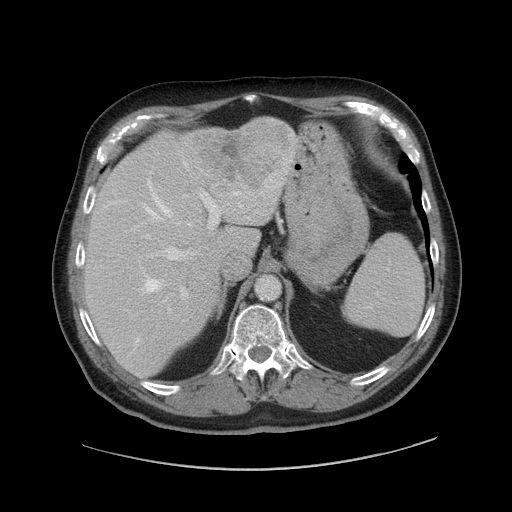
512x512. Computed tomography. Liver.

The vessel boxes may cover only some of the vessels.
Liver tumor: left=188, top=120, right=293, bottom=193.
Principal 15 of 18 hepatic vessel regions: left=111, top=202, right=116, bottom=203; left=166, top=248, right=182, bottom=259; left=200, top=192, right=220, bottom=229; left=144, top=234, right=149, bottom=237; left=188, top=223, right=190, bottom=225; left=144, top=279, right=162, bottom=292; left=143, top=204, right=157, bottom=218; left=183, top=162, right=187, bottom=166; left=180, top=287, right=187, bottom=296; left=152, top=192, right=171, bottom=216; left=177, top=223, right=179, bottom=225; left=147, top=179, right=151, bottom=188; left=135, top=338, right=139, bottom=344; left=234, top=192, right=241, bottom=194; left=238, top=204, right=243, bottom=207.